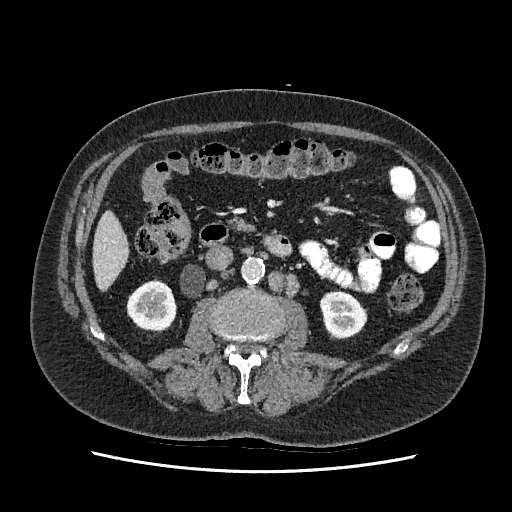
CT image; 512x512 px

Kidney: [x1=321, y1=292, x2=365, y2=337], [x1=127, y1=282, x2=175, y2=329].
Liver: [x1=93, y1=211, x2=128, y2=289].